CT scan slice | Chest | Slice 168/251

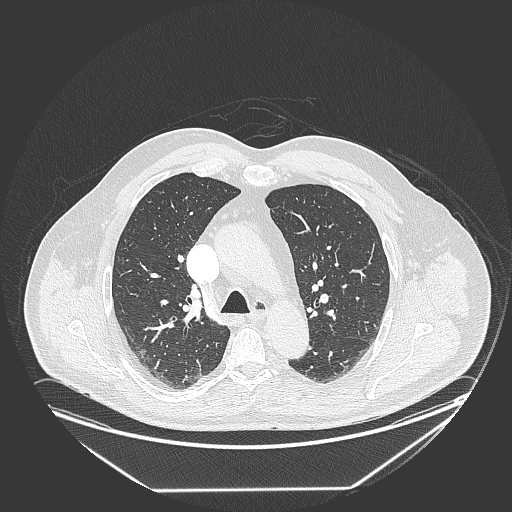 Lung tumor: bounding box (138,348,151,361).